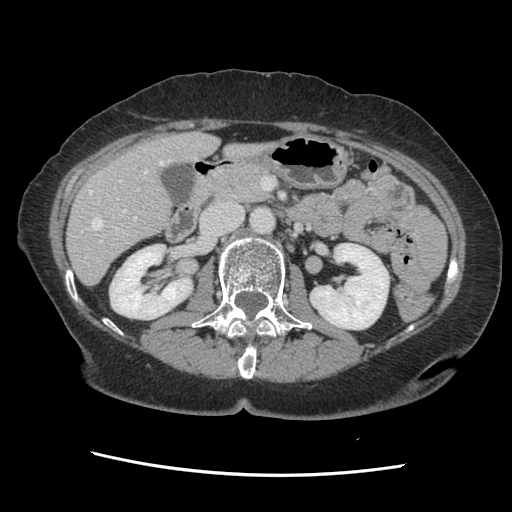
Computed tomography; 512x512

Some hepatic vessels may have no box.
hepatic vessel: left=89, top=190, right=92, bottom=193; left=160, top=159, right=170, bottom=164; left=92, top=217, right=101, bottom=228; left=101, top=240, right=102, bottom=241; left=134, top=217, right=136, bottom=219; left=123, top=210, right=125, bottom=211; left=144, top=171, right=147, bottom=173; left=136, top=189, right=138, bottom=191; left=119, top=180, right=121, bottom=181